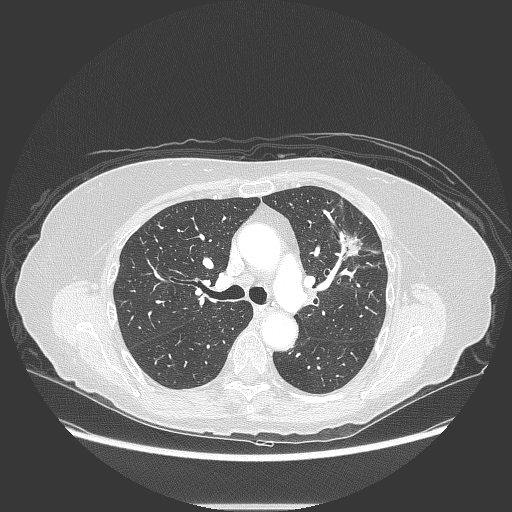
Chest, 512x512, Computed tomography
Annotated regions:
• lung tumor: 337:228:365:260